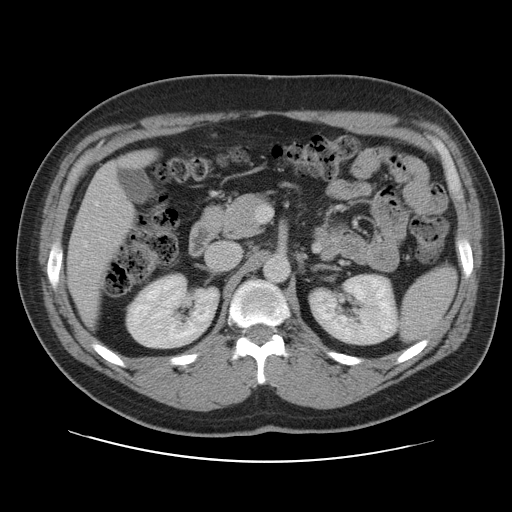
CT slice

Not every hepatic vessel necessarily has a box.
<segmentation>
  <hepatic_vessel>118 161 123 164, 84 308 92 323, 83 241 87 246, 91 287 97 288, 108 162 116 168, 95 202 98 205</hepatic_vessel>
</segmentation>